CT image 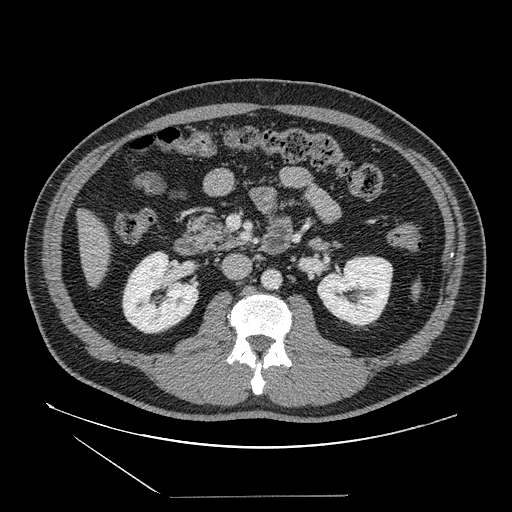 pancreas: <box>304,235,344,252</box>, <box>183,214,235,252</box>